Computed tomography | Slice 522/588 | Chest
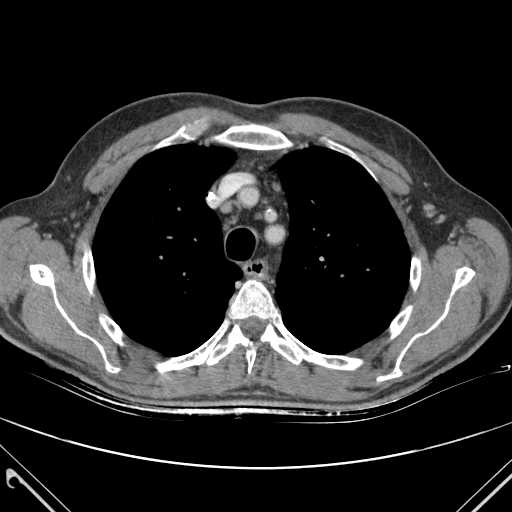 bone:
  - 30, 264, 119, 372
  - 215, 125, 291, 149
  - 329, 141, 359, 161
  - 451, 267, 474, 295
  - 390, 306, 411, 337
  - 410, 258, 420, 289
  - 157, 320, 255, 372
  - 231, 280, 361, 369
  - 99, 316, 122, 344
  - 157, 124, 210, 147
  - 83, 252, 94, 293
  - 377, 300, 449, 380
lung:
  - 92, 144, 242, 355
  - 275, 147, 410, 354